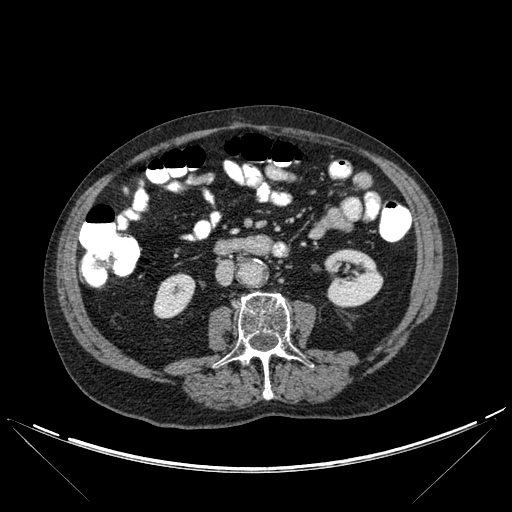
CT slice
bone: (222, 292, 293, 398) | kidney: (154, 274, 194, 317), (325, 250, 382, 306)